Field of view 388x388 mm, Slice 536/733, CT scan slice

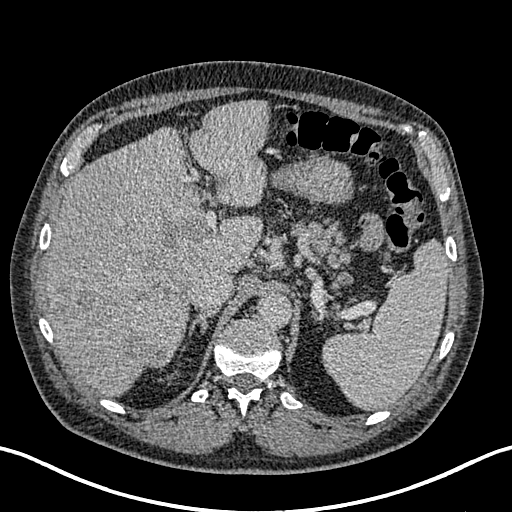
Liver lesion at (133, 219, 202, 303), (123, 332, 164, 366), (58, 293, 67, 312), (74, 289, 95, 312).
Liver at (191, 101, 266, 206), (45, 126, 262, 395).